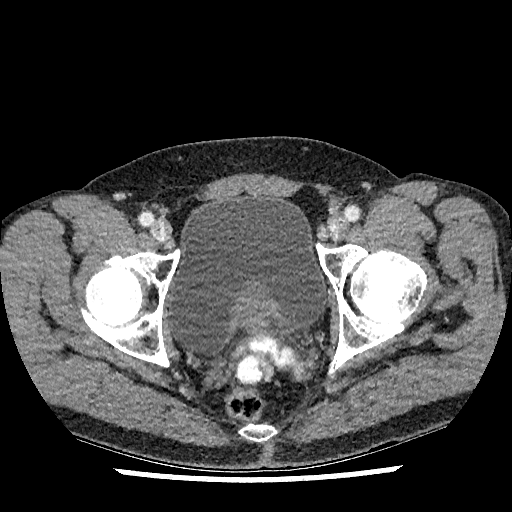

Image size 512x512. CT slice.
The urinary bladder is bounded by {"x1": 167, "y1": 196, "x2": 328, "y2": 352}.